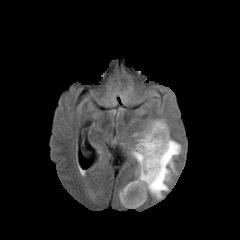
FLAIR magnetic resonance.
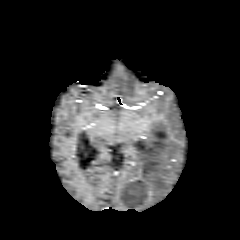
T1-weighted magnetic resonance.
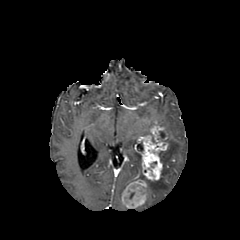
Post-contrast T1-weighted MRI of the same slice.
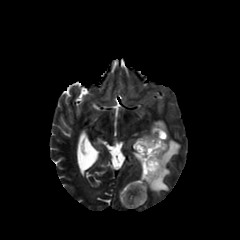
T2-weighted MR of the same slice.
2 enhancing tumor regions are located at [x1=134, y1=124, x2=168, y2=180], [x1=120, y1=179, x2=147, y2=208]. 2 edema regions appear at [x1=148, y1=137, x2=181, y2=198], [x1=132, y1=150, x2=141, y2=176].